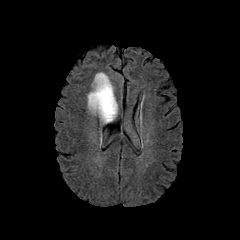
FLAIR MR image.
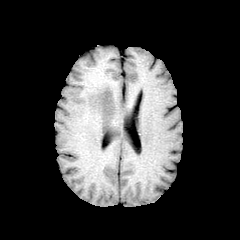
T1-weighted MR image.
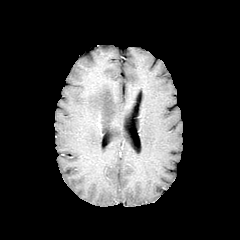
Same slice, post-contrast T1-weighted MRI.
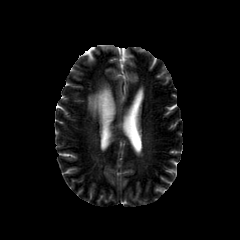
Same slice, T2-weighted MRI.
Brain, 240x240 px
edema: x1=87, y1=73, x2=118, y2=124